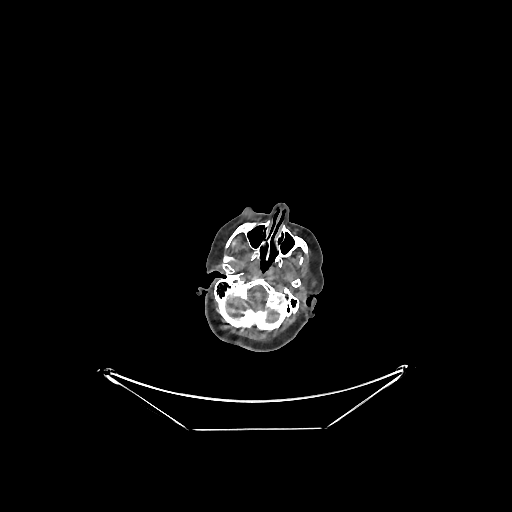 Head, CT scan slice
2 brain regions appear at 266, 309, 279, 322; 226, 285, 268, 318.